512x512 px, CT image

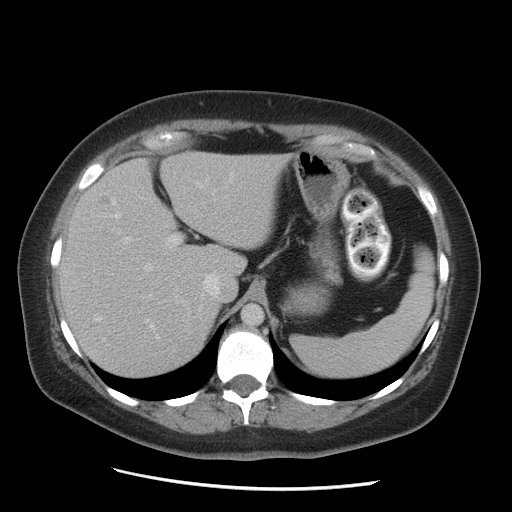
Findings:
* liver lesion: {"x1": 99, "y1": 195, "x2": 110, "y2": 204}, {"x1": 147, "y1": 156, "x2": 157, "y2": 170}
* liver: {"x1": 57, "y1": 152, "x2": 287, "y2": 376}